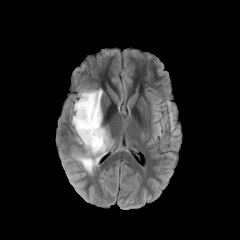
FLAIR magnetic resonance.
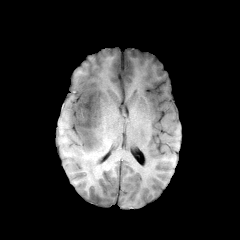
T1-weighted MRI.
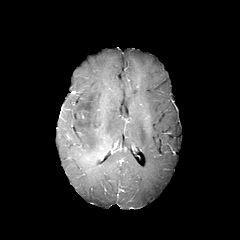
Post-contrast T1-weighted MR image.
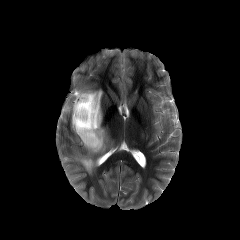
T2-weighted MRI.
240x240 px
Annotated regions:
• edema: left=71, top=87, right=109, bottom=173
• non-enhancing tumor core: left=82, top=111, right=90, bottom=126